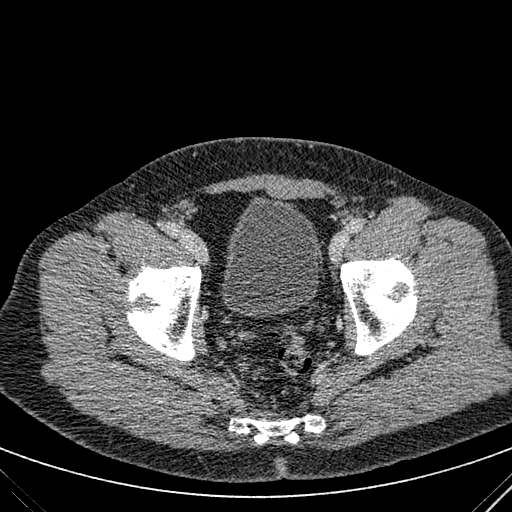
Lower abdomen; CT
Urinary bladder: bounding box bbox(220, 197, 321, 316).